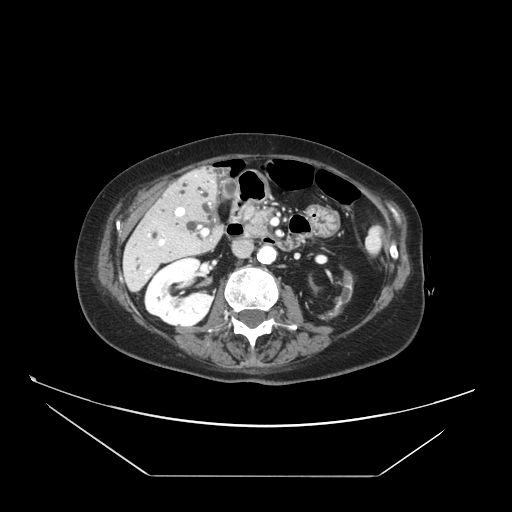 CT slice | Abdomen
Pancreas: (x1=243, y1=207, x2=272, y2=237).
Pancreatic tumor: (x1=253, y1=213, x2=268, y2=234).